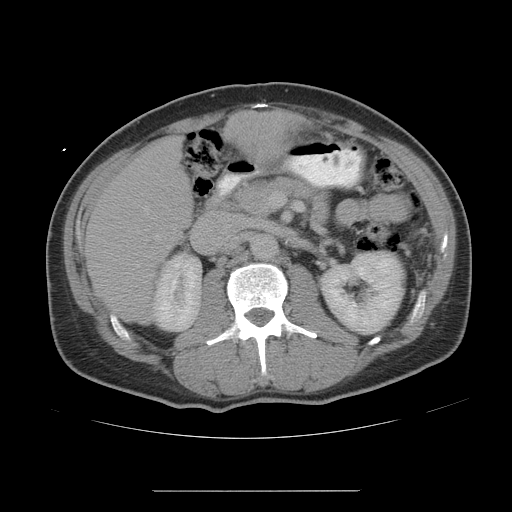

Abdomen, CT scan slice, Image size 512x512
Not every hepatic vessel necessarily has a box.
Hepatic vessel — l=153, t=234, r=160, b=242; l=165, t=245, r=170, b=248; l=136, t=264, r=139, b=266.
Liver tumor — l=227, t=112, r=305, b=159.